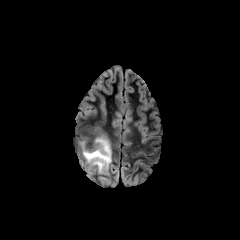
FLAIR MR image.
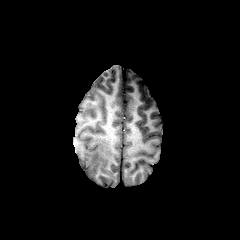
T1-weighted magnetic resonance.
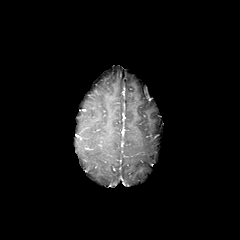
Post-contrast T1-weighted MRI of the same slice.
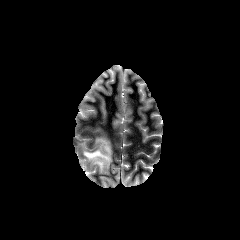
T2-weighted MR image.
240x240
The edema is located at bbox(83, 137, 111, 174).